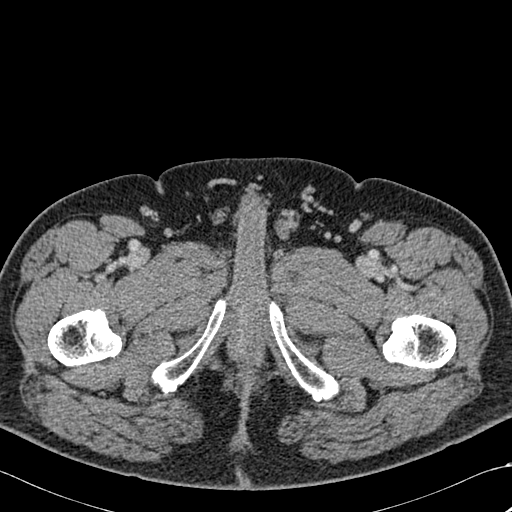
CT
Bone: x1=269 y1=303 x2=338 y2=400, x1=152 y1=300 x2=225 y2=392, x1=48 y1=309 x2=121 y2=365, x1=383 y1=314 x2=455 y2=369.